Field of view 240x240 mm
FLAIR MR image.
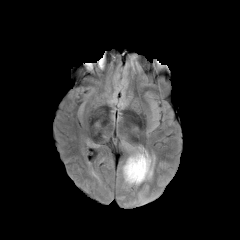
T1-weighted MR.
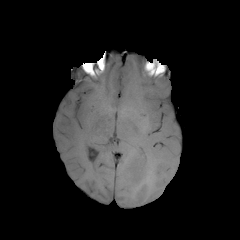
Post-contrast T1-weighted MRI.
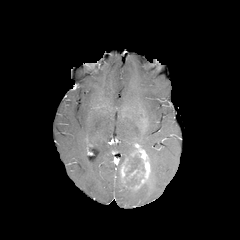
T2-weighted MRI.
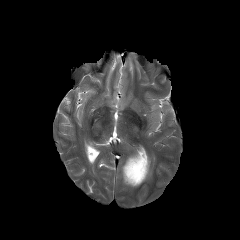
Segmented structures:
* enhancing tumor: bbox(121, 149, 149, 189)
* edema: bbox(146, 152, 152, 177)